MRI slice, Cardiac
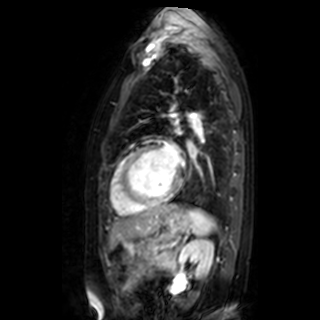 left atrium: bbox(166, 147, 178, 163)